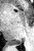 Magnetic resonance
posterior hippocampus: <bbox>7, 39, 20, 45</bbox>